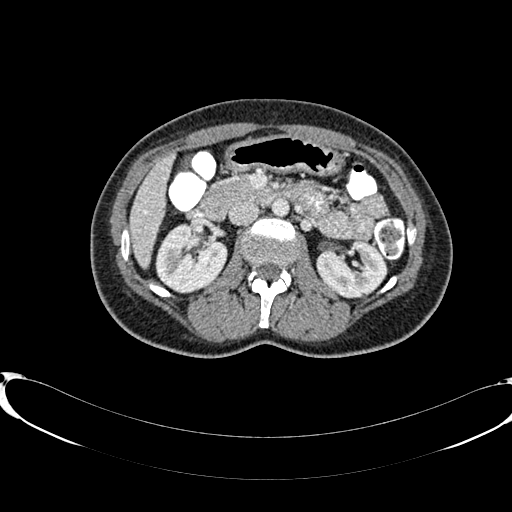 Image size 512x512. CT.
2 kidney regions appear at [318, 243, 385, 296], [157, 226, 225, 291]. The liver is at [129, 152, 174, 267].